MR image 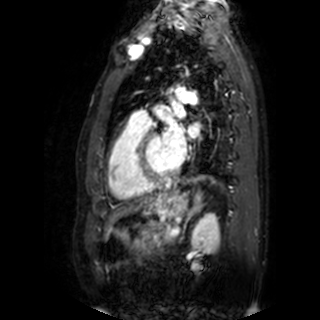
Left atrium = 188, 124, 199, 137; 163, 123, 187, 165; 176, 110, 185, 117.